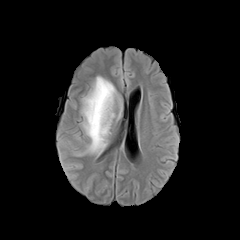
FLAIR MR.
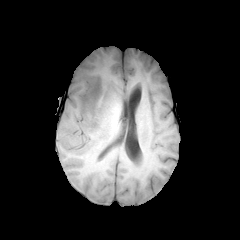
T1-weighted MRI.
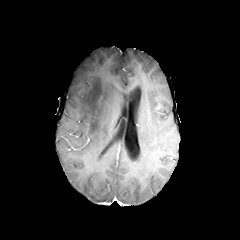
Post-contrast T1-weighted MRI of the same slice.
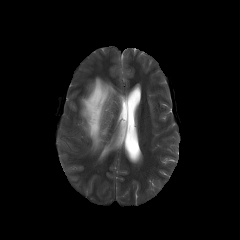
T2-weighted magnetic resonance.
<segmentation>
  <edema>[80,76,115,154]</edema>
</segmentation>